Slice index 68
FLAIR MR.
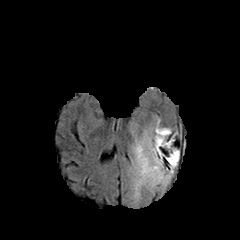
T1-weighted magnetic resonance.
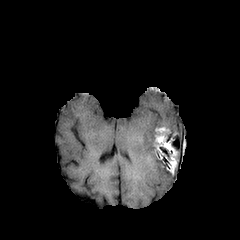
Post-contrast T1-weighted MR.
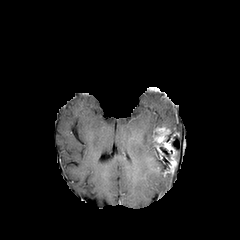
T2-weighted MRI.
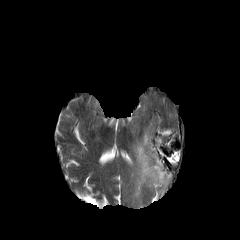
The enhancing tumor is at x1=156, y1=128, x2=177, y2=176. 2 edema regions are located at x1=165, y1=128, x2=179, y2=162; x1=131, y1=118, x2=173, y2=201.